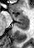

MR image. Hippocampus.
The posterior hippocampus is at {"x1": 15, "y1": 20, "x2": 27, "y2": 29}. The anterior hippocampus is at {"x1": 10, "y1": 12, "x2": 27, "y2": 19}.